512x512; CT scan slice; Abdomen
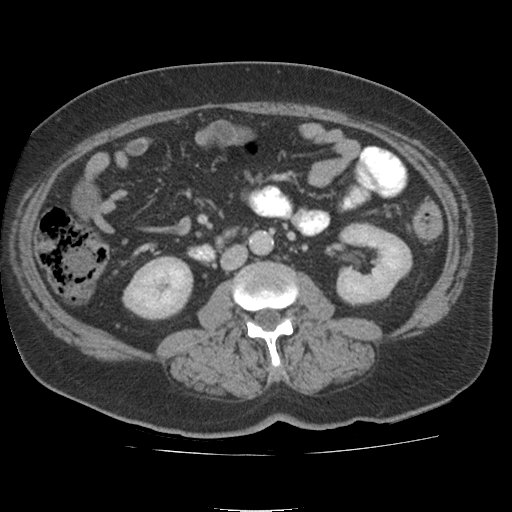
2 kidney regions are bounded by left=339, top=225, right=412, bottom=301; left=128, top=261, right=188, bottom=316.